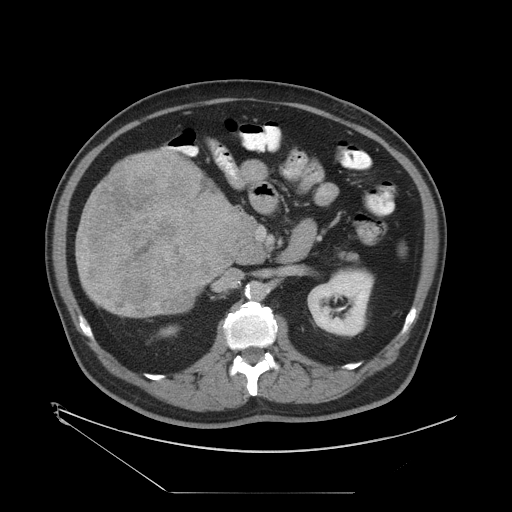 CT; Abdomen
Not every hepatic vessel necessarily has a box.
liver tumor: (x1=82, y1=152, x2=254, y2=317)